FLAIR magnetic resonance.
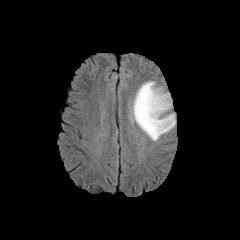
T1-weighted MR image.
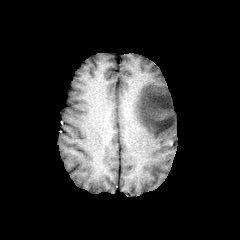
Post-contrast T1-weighted MR image.
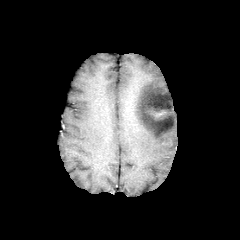
T2-weighted MR image.
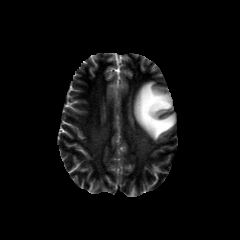
Head
The edema appears at <box>132,80,175,142</box>.